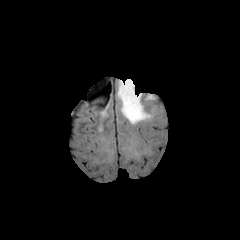
FLAIR magnetic resonance.
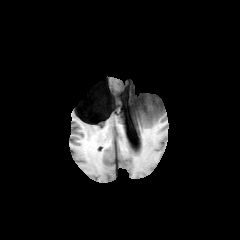
Same slice, T1-weighted MRI.
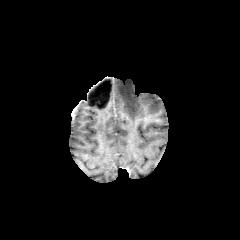
Post-contrast T1-weighted MR of the same slice.
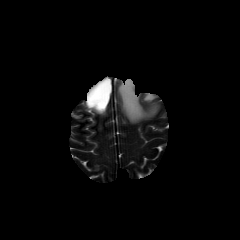
T2-weighted MR of the same slice.
Edema: bounding box (117,80,155,123), (144,94,154,101).